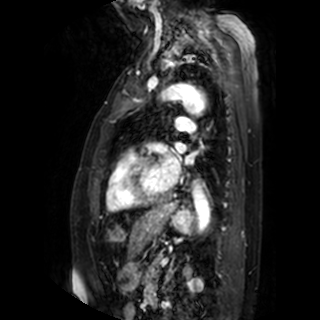
MRI slice.

3 left atrium regions are located at (x1=185, y1=155, x2=192, y2=164), (x1=176, y1=142, x2=185, y2=152), (x1=161, y1=154, x2=179, y2=184).